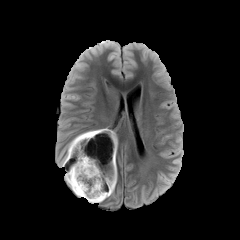
FLAIR MR image.
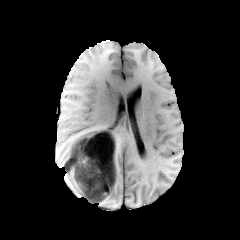
T1-weighted MRI of the same slice.
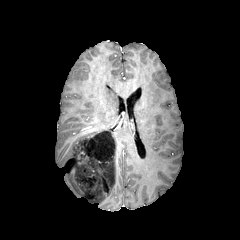
Post-contrast T1-weighted MR of the same slice.
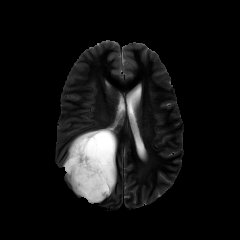
T2-weighted MRI of the same slice.
- edema: rect(66, 173, 83, 195); rect(97, 169, 116, 202); rect(63, 139, 73, 165)
- non-enhancing tumor core: rect(64, 129, 116, 201)